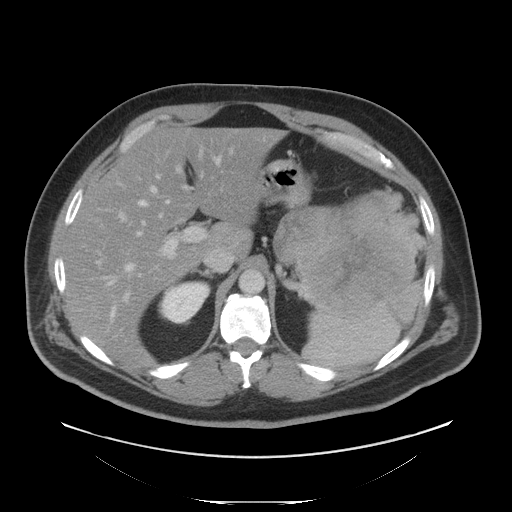

512x512. CT scan slice.

Segmented structures:
• pancreas: (x1=340, y1=283, x2=410, y2=319)
• pancreatic tumor: (x1=275, y1=192, x2=426, y2=313)